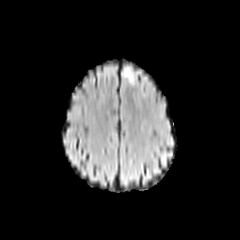
FLAIR MRI.
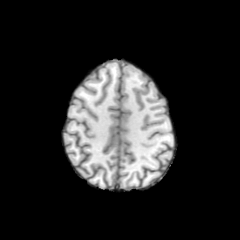
Same slice, T1-weighted MR image.
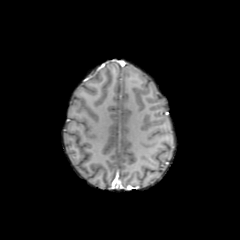
Post-contrast T1-weighted magnetic resonance of the same slice.
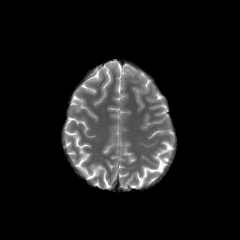
T2-weighted magnetic resonance.
The edema appears at region(124, 67, 130, 76).